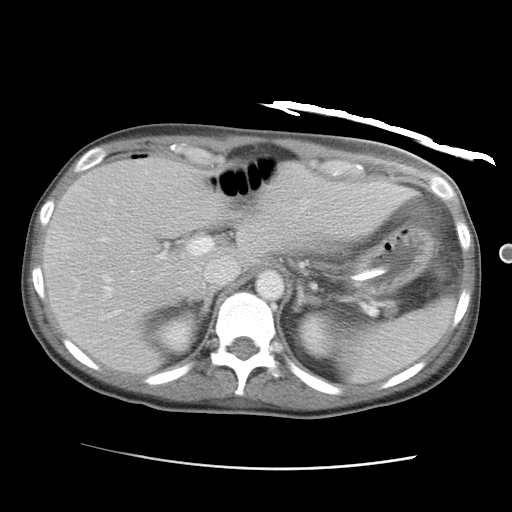
Computed tomography. Liver. Image size 512x512. Annotated regions:
• liver: [43,157,415,376]
• kidney: [164,323,189,346], [300,316,332,354]